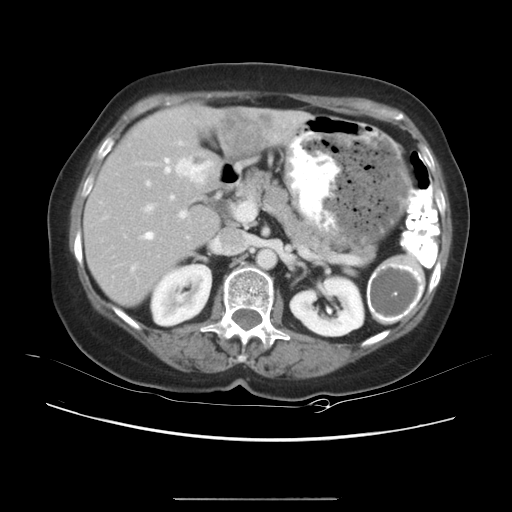

512x512, Liver, Computed tomography
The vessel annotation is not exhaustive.
Segmented structures:
• hepatic vessel: (274,136,276,138), (178,210,187,218), (146,182,150,185), (187,237,189,238), (190,161,212,183), (130,264,136,271), (164,158,191,176), (299,117,303,119), (177,141,183,145), (170,195,173,199), (293,120,295,122), (146,163,156,165), (144,204,154,213), (141,232,153,240)
• liver tumor: (220,113,275,148)